512x512 px, Slice index 320, CT scan slice, Abdomen 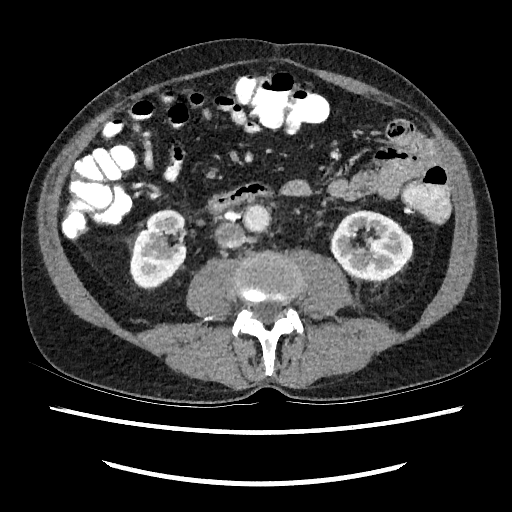
Annotated regions:
- kidney: <bbox>332, 211, 412, 280</bbox>, <bbox>131, 211, 185, 286</bbox>